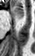 Medial temporal lobe; 35x56; MRI slice
The anterior hippocampus is bounded by box=[12, 6, 23, 18].